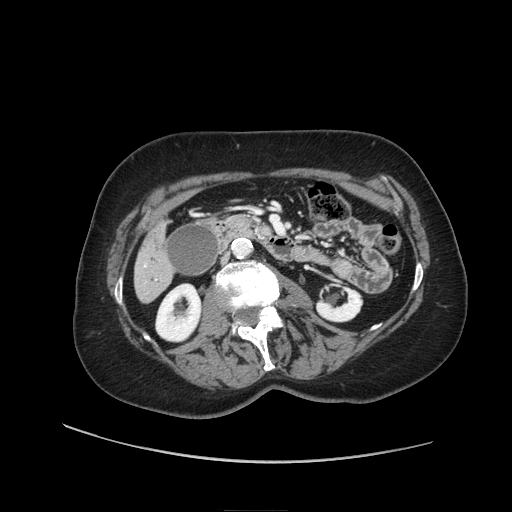 512x512. CT image. Pancreas at (231,216,248,225), (261,226,270,234).